FLAIR magnetic resonance.
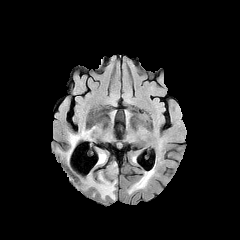
T1-weighted MR.
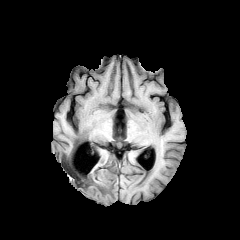
Post-contrast T1-weighted MR image.
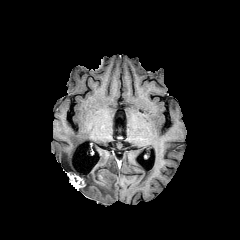
T2-weighted MRI.
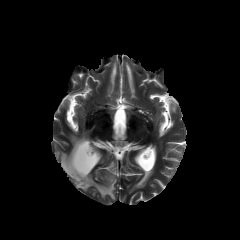
edema:
  - (left=136, top=170, right=152, bottom=183)
  - (left=97, top=150, right=107, bottom=164)
  - (left=61, top=130, right=89, bottom=163)
  - (left=86, top=162, right=117, bottom=199)